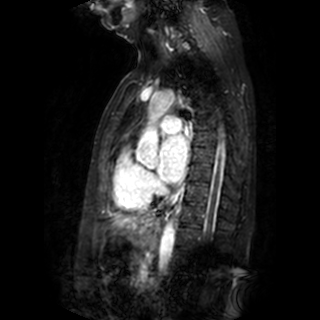 Magnetic resonance
Segmented structures:
- left atrium: (158,135,186,183)